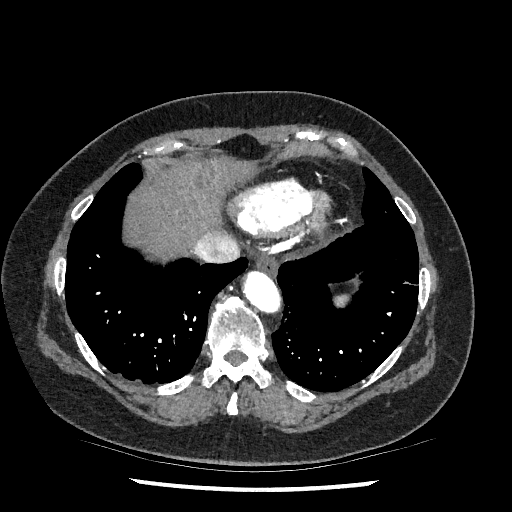
Abdomen; 512x512; CT scan slice
Annotated regions:
* liver: (129,158,254,256)